Abdomen | Slice 117 of 168 | Image width 410 mm | CT slice

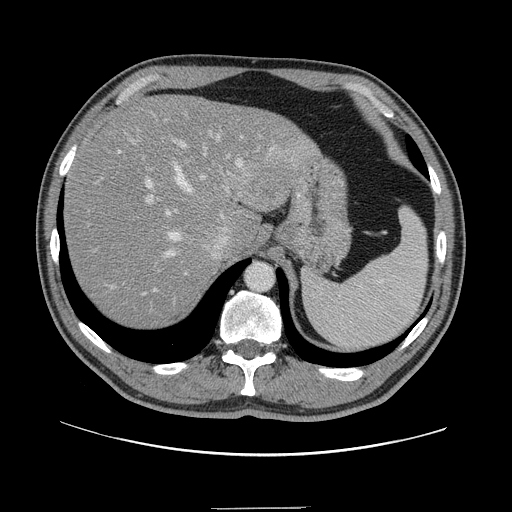

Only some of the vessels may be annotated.
Top 15 of 18 hepatic vessel regions: (167, 211, 169, 215), (131, 140, 135, 143), (175, 164, 191, 191), (210, 131, 211, 133), (169, 233, 180, 240), (223, 186, 228, 191), (146, 181, 152, 187), (176, 141, 186, 147), (146, 195, 152, 202), (215, 136, 219, 140), (165, 251, 175, 256), (237, 159, 242, 166), (202, 176, 204, 179), (270, 149, 272, 152), (204, 146, 206, 155).
Liver tumor: (242, 172, 281, 209).